Image size 240x240. Slice index 122. Head.
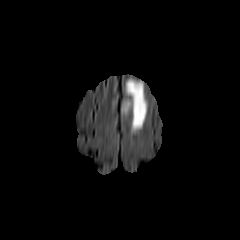
FLAIR magnetic resonance.
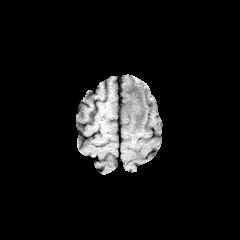
T1-weighted MR.
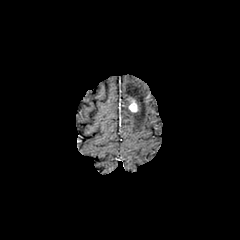
Same slice, post-contrast T1-weighted MRI.
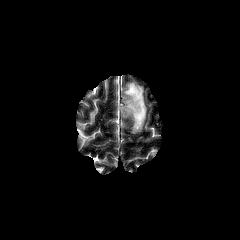
Same slice, T2-weighted MR image.
• enhancing tumor: [x1=128, y1=99, x2=137, y2=112]
• edema: [x1=121, y1=79, x2=147, y2=133]